Image size 512x512. Computed tomography. Liver.

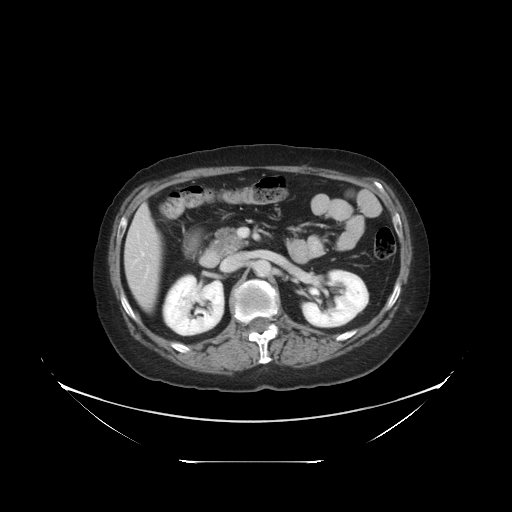
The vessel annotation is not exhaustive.
Hepatic vessel: <bbox>146, 266, 148, 275</bbox>, <bbox>228, 256, 242, 269</bbox>, <bbox>141, 252, 144, 255</bbox>.